Magnetic resonance, Medial temporal lobe, Slice 27/36
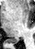

The posterior hippocampus is bounded by (x1=10, y1=38, x2=17, y2=42).